CT

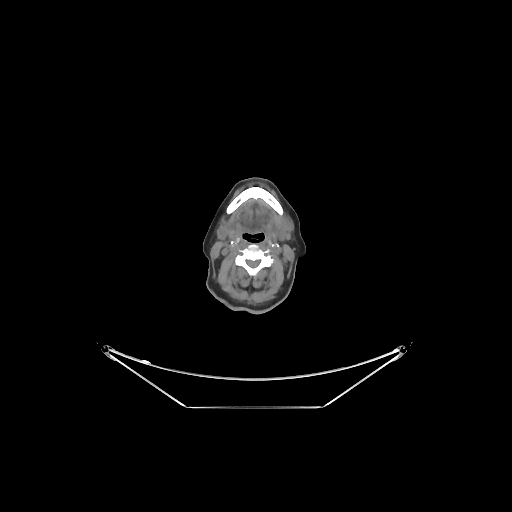 bone:
  - (227, 187, 282, 215)
  - (235, 244, 273, 276)